FLAIR MR image.
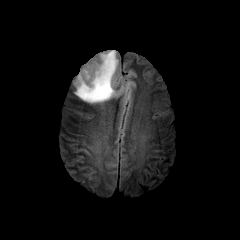
T1-weighted MR image.
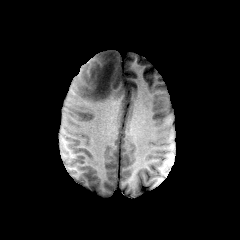
Post-contrast T1-weighted MR image.
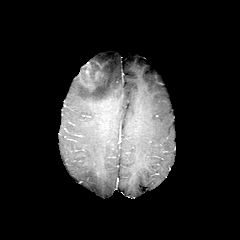
T2-weighted MR.
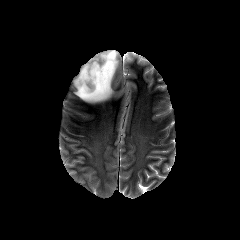
Brain
edema:
  - <box>74,50,129,103</box>
non-enhancing_tumor_core:
  - <box>79,55,115,94</box>